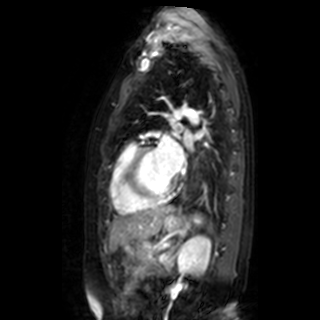 MRI slice
<segmentation>
  <left_atrium>box(184, 133, 193, 147); box(174, 123, 182, 131); box(159, 136, 184, 173)</left_atrium>
</segmentation>